Field of view 367x367 mm | Liver | CT scan slice | Image size 512x512
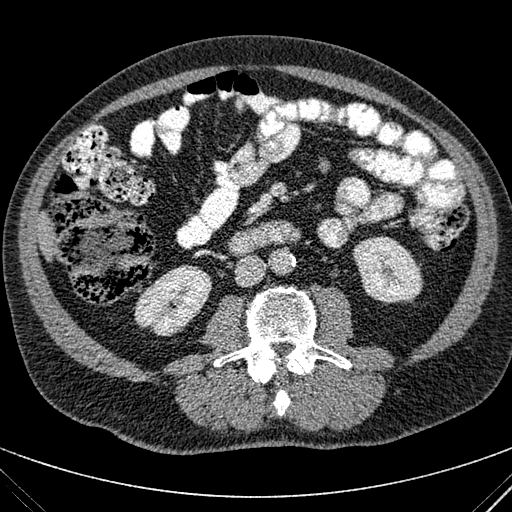
{
  "liver": [
    "<box>37,214,53,258</box>"
  ],
  "kidney": [
    "<box>134,265,211,335</box>",
    "<box>353,237,421,302</box>"
  ]
}